Computed tomography
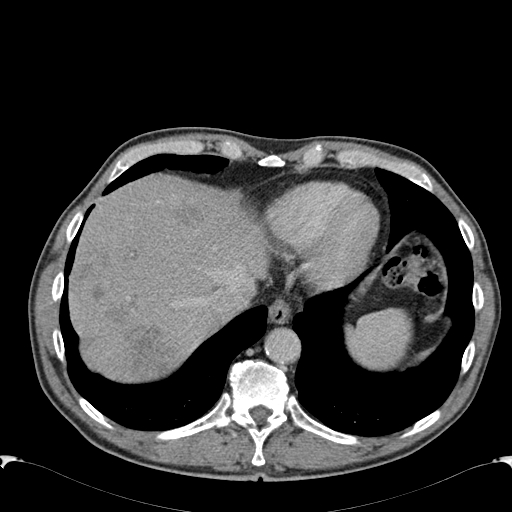
Liver lesion: bounding box region(127, 327, 180, 377); region(91, 286, 104, 299); region(107, 305, 125, 321); region(179, 205, 204, 223).
Liver: bounding box region(68, 173, 268, 379).